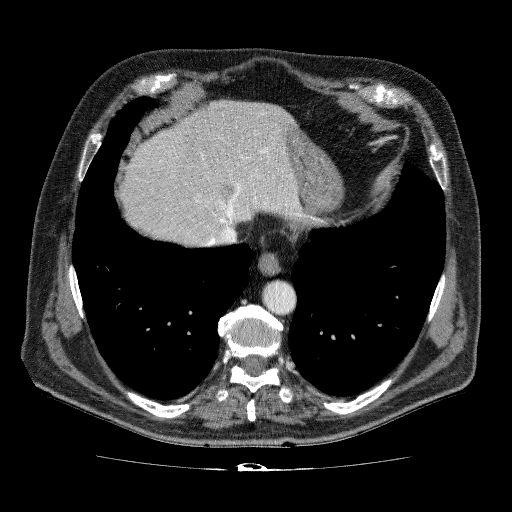

Computed tomography | 512x512
The liver is located at rect(120, 99, 302, 245). 3 focal liver lesion regions appear at rect(197, 102, 231, 117); rect(213, 181, 233, 201); rect(134, 225, 149, 234).